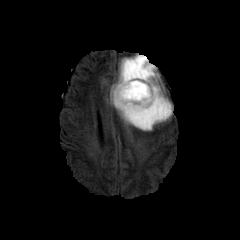
FLAIR MRI.
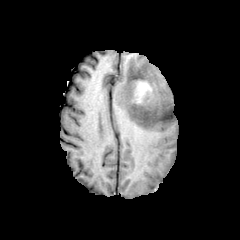
Same slice, T1-weighted magnetic resonance.
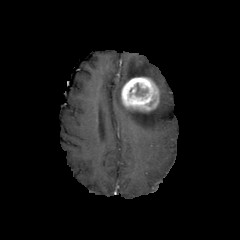
Post-contrast T1-weighted MRI of the same slice.
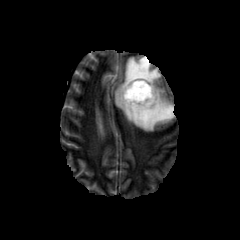
Same slice, T2-weighted MR.
Non-enhancing tumor core: bounding box box=[136, 84, 147, 96].
Edema: bounding box box=[112, 55, 172, 130].
Enhancing tumor: bounding box box=[121, 76, 159, 111].